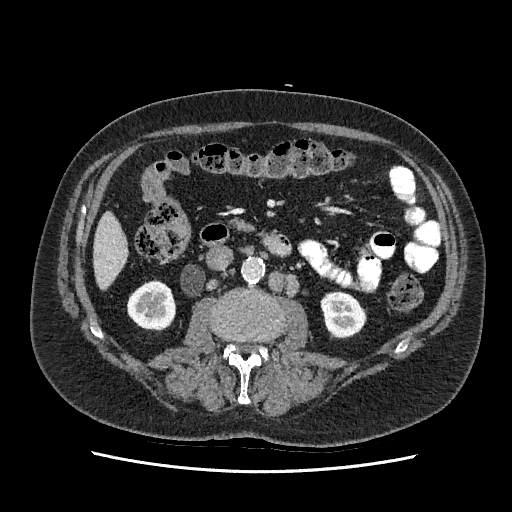
Image size 512x512. CT image. Abdomen.

The liver is bounded by [93,212,127,288]. 2 kidney regions appear at [128,282,174,328], [321,292,364,336].